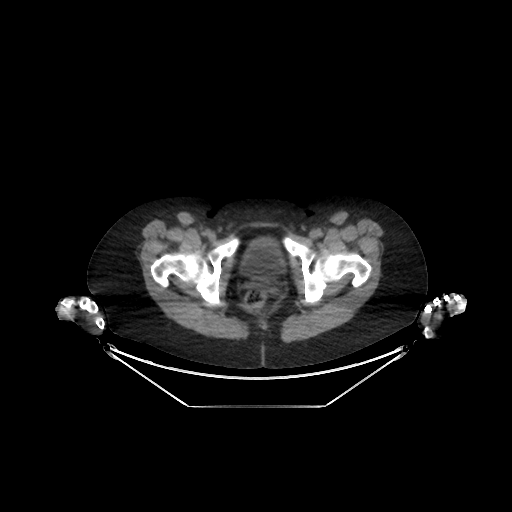 512x512 px. CT slice.

Urinary bladder — 239,235,289,278.